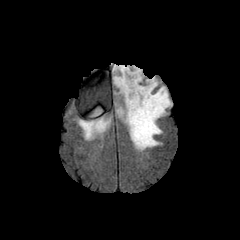
FLAIR magnetic resonance.
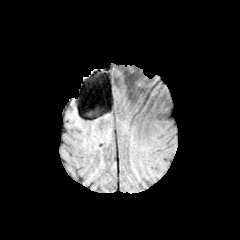
T1-weighted magnetic resonance.
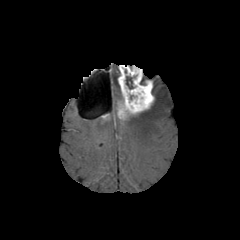
Post-contrast T1-weighted MRI.
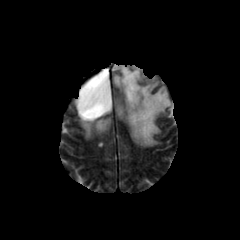
T2-weighted MR image of the same slice.
Enhancing tumor: (118,66,154,117).
Non-enhancing tumor core: (126,76,133,88).
Edema: (80,116,109,138), (112,66,119,87), (88,107,101,117), (125,86,171,148).